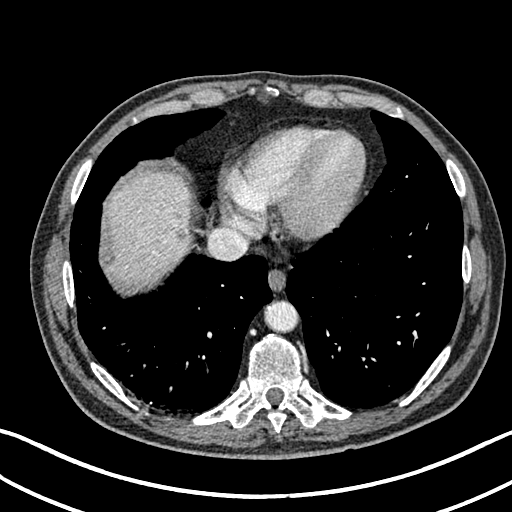
CT | Liver
Liver — [108,172,189,286].
Hepatic lesion — [109,253,115,264], [177,230,185,240].